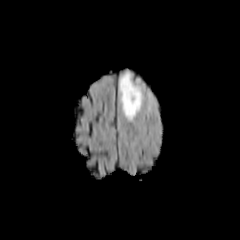
FLAIR MRI.
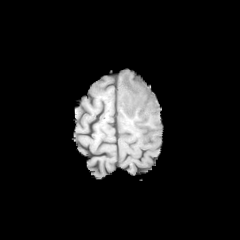
T1-weighted MRI of the same slice.
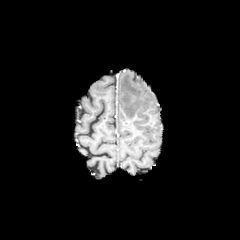
Post-contrast T1-weighted MR image.
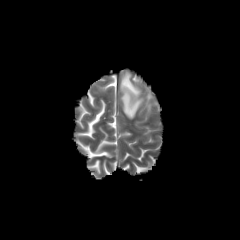
T2-weighted MRI.
Head.
The edema is at 120,71,143,118.